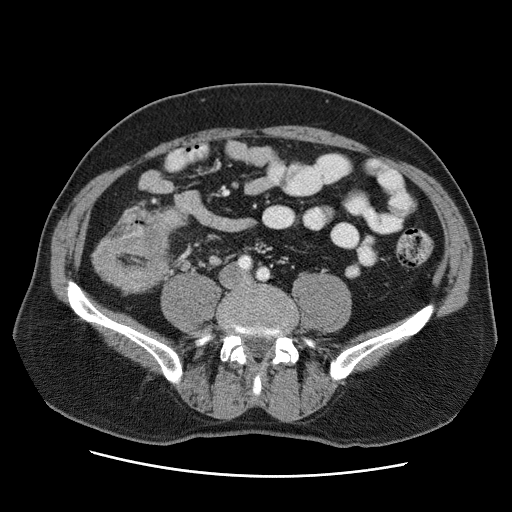

CT slice, 512x512
colon_tumor:
  - 92, 207, 167, 291